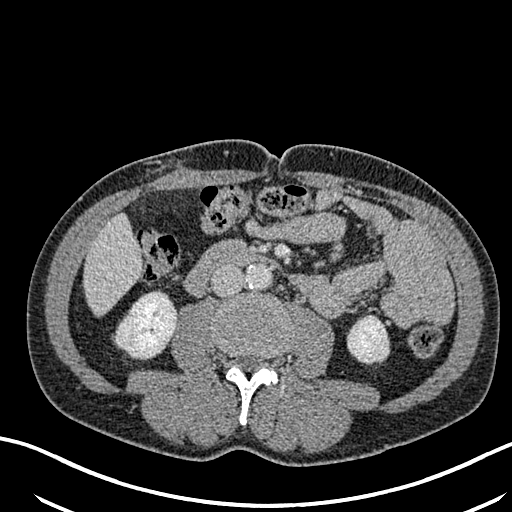

512x512 px. Computed tomography. Liver = bbox(84, 214, 140, 315).
Kidney = bbox(348, 316, 388, 361); bbox(116, 293, 176, 357).